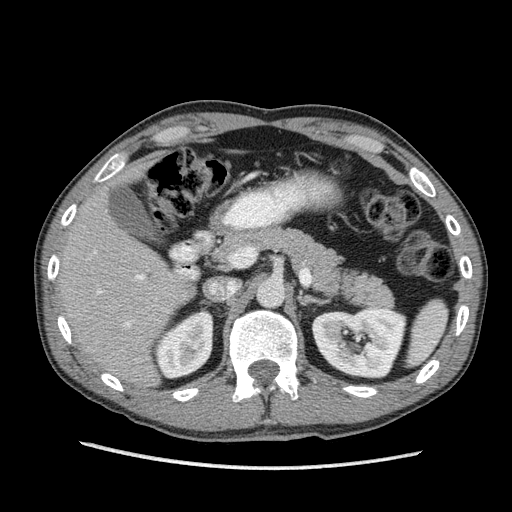

512x512 px | CT slice
The liver appears at {"x1": 54, "y1": 164, "x2": 189, "y2": 389}. 2 kidney regions are located at {"x1": 313, "y1": 308, "x2": 404, "y2": 376}, {"x1": 158, "y1": 313, "x2": 211, "y2": 377}.